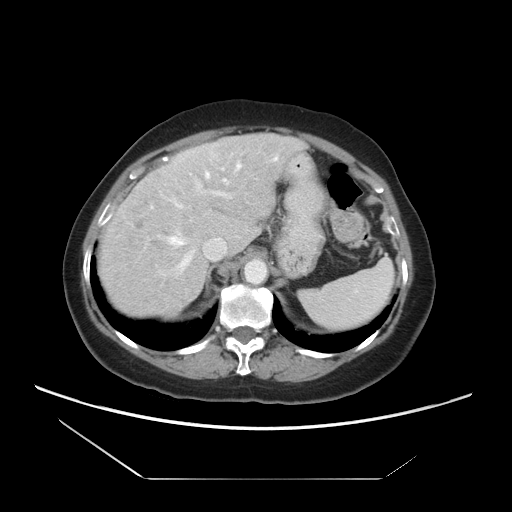 CT slice

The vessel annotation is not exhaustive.
Liver tumor at bbox=[210, 146, 230, 164].
Hepatic vessel at bbox=[168, 232, 185, 245]; bbox=[176, 250, 193, 271]; bbox=[205, 172, 209, 177]; bbox=[221, 168, 223, 170]; bbox=[197, 184, 201, 189]; bbox=[236, 162, 241, 170]; bbox=[151, 206, 153, 208]; bbox=[160, 271, 162, 274]; bbox=[212, 191, 230, 198]; bbox=[223, 179, 228, 183]; bbox=[172, 199, 182, 208]; bbox=[273, 157, 277, 160].